Slice index 42. MRI. Cardiac. 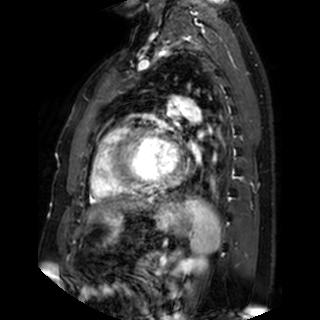 <segmentation>
  <left_atrium><box>189,140,196,151</box></left_atrium>
</segmentation>